FLAIR magnetic resonance.
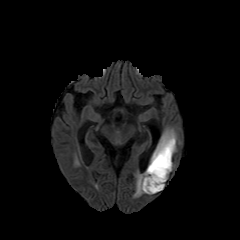
T1-weighted MR image.
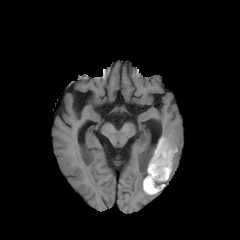
Post-contrast T1-weighted MR image.
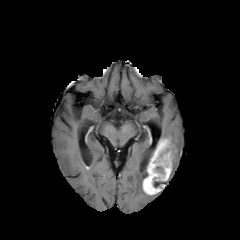
T2-weighted MR.
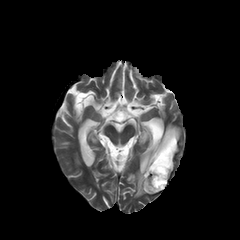
Segmented structures:
* enhancing tumor: box=[143, 139, 171, 194]
* edema: box=[134, 171, 146, 196]; box=[161, 126, 180, 171]
* non-enhancing tumor core: box=[164, 138, 175, 161]; box=[153, 180, 166, 187]